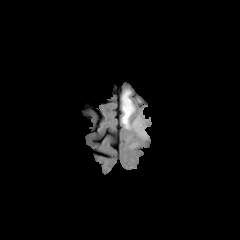
FLAIR MR.
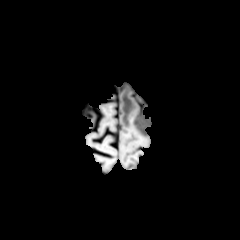
T1-weighted MR.
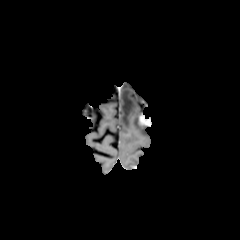
Post-contrast T1-weighted magnetic resonance of the same slice.
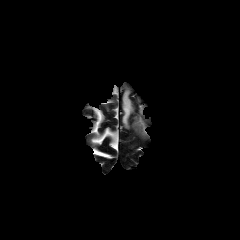
T2-weighted MR image.
2 edema regions are bounded by <box>122,90,135,129</box>, <box>133,115,142,129</box>. The enhancing tumor is bounded by <box>138,114,150,125</box>.